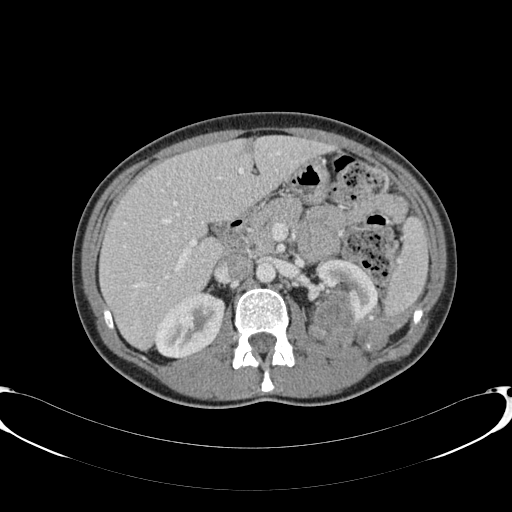
CT
The liver is at rect(100, 136, 335, 349). The focal liver lesion lies within rect(244, 139, 254, 152). 2 kidney regions appear at rect(313, 260, 376, 349); rect(155, 294, 223, 357).